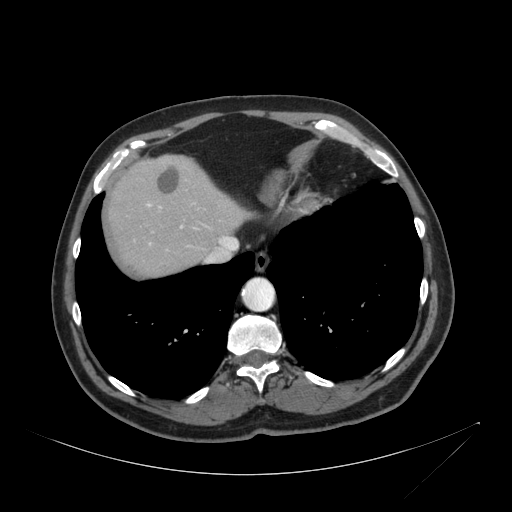
CT image

{"liver": [{"x1": 104, "y1": 155, "x2": 247, "y2": 274}]}